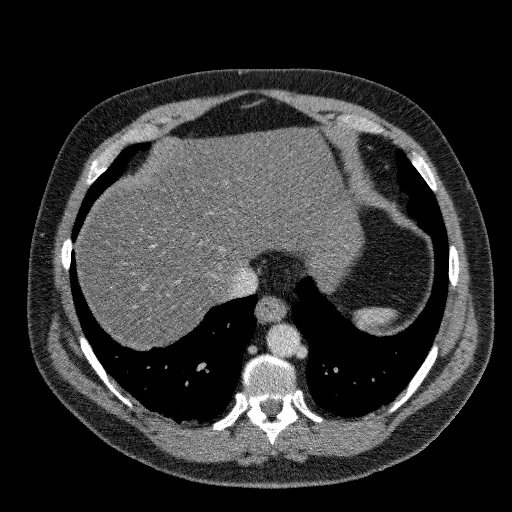
CT image.

<segmentation>
  <liver>l=75, t=128, r=342, b=348</liver>
</segmentation>